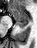
MR | Image size 37x48
{
  "posterior_hippocampus": [
    "region(16, 23, 27, 27)"
  ],
  "anterior_hippocampus": [
    "region(8, 8, 28, 22)"
  ]
}